512x512 | CT scan slice 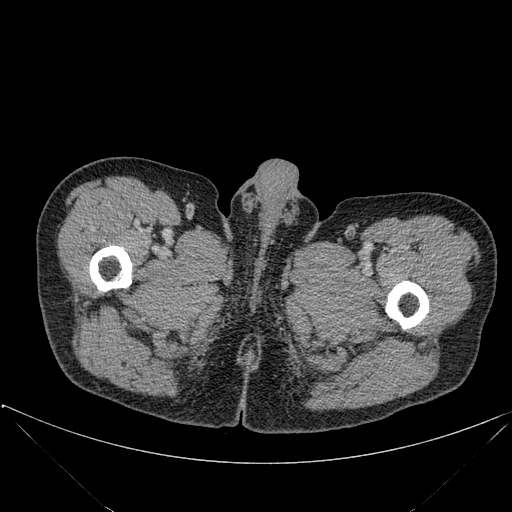 Annotated regions:
* bone: (left=386, top=281, right=428, bottom=329), (left=89, top=246, right=131, bottom=291)